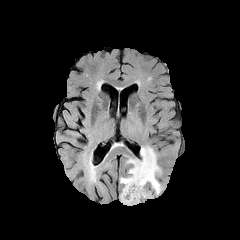
FLAIR magnetic resonance.
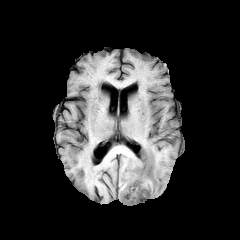
T1-weighted magnetic resonance of the same slice.
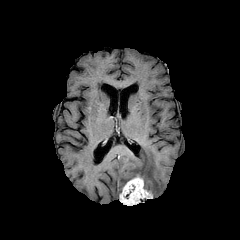
Same slice, post-contrast T1-weighted MR.
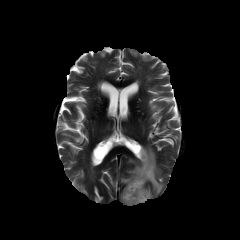
T2-weighted MR of the same slice.
Head
The enhancing tumor is located at 120, 174, 152, 205. The edema is at 120, 146, 162, 195.